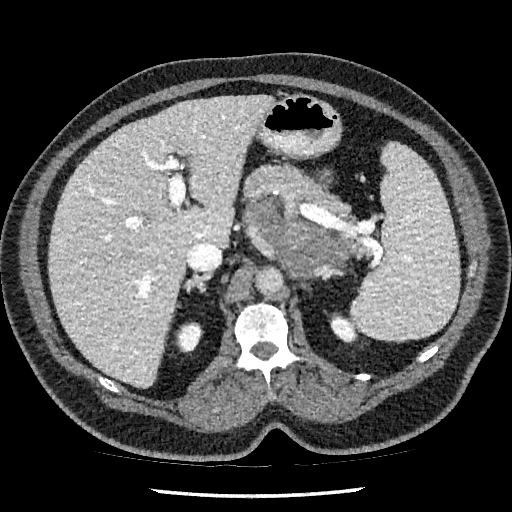 CT image
Kidney — [331, 318, 354, 340], [179, 325, 200, 350].
Liver — [48, 96, 272, 386].